MR image. Slice 28 of 33. Medial temporal lobe. Image width 38 mm. 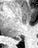

Posterior hippocampus = 17:39:21:39.